Field of view 421x421 mm | Computed tomography | Liver

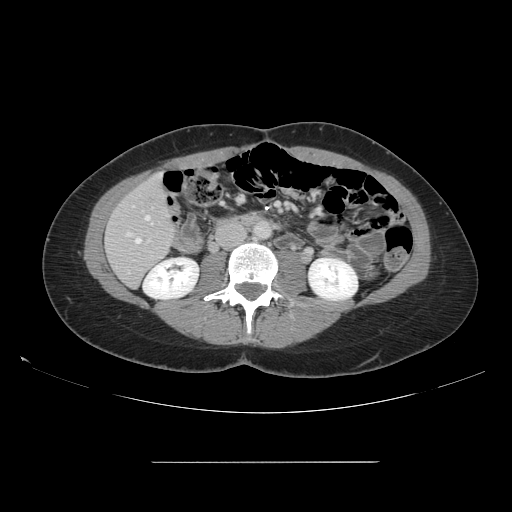 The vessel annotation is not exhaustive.
hepatic_vessel:
  - x1=135 y1=238 x2=140 y2=243
  - x1=148 y1=240 x2=149 y2=241
  - x1=151 y1=222 x2=152 y2=224
  - x1=125 y1=233 x2=131 y2=236
  - x1=145 y1=216 x2=149 y2=220